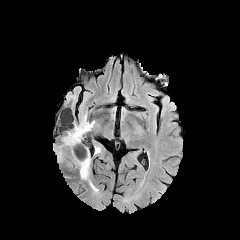
FLAIR MR.
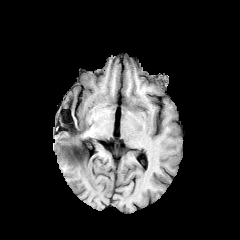
T1-weighted magnetic resonance.
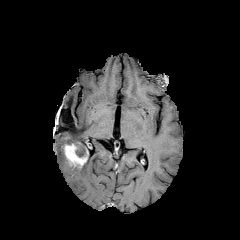
Post-contrast T1-weighted MR.
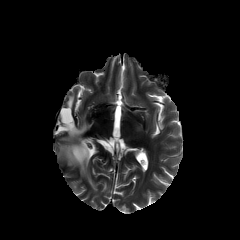
T2-weighted MR image.
Brain
Enhancing tumor at bbox(62, 143, 87, 167).
Non-enhancing tumor core at bbox(62, 136, 81, 157).
Edema at bbox(75, 149, 98, 192); bbox(61, 114, 94, 157); bbox(55, 146, 63, 160).